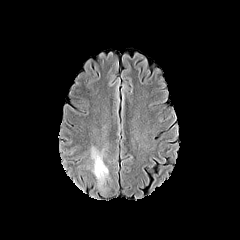
FLAIR MRI.
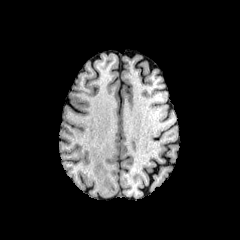
T1-weighted MR.
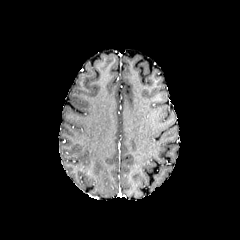
Same slice, post-contrast T1-weighted MR image.
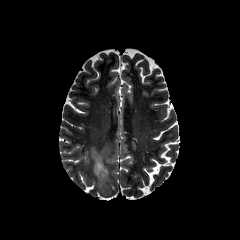
Same slice, T2-weighted magnetic resonance.
Image size 240x240 | Head
edema: (91, 149, 107, 180)